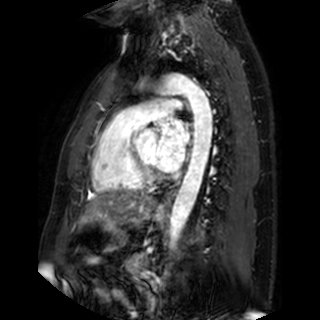
MR.

The left atrium is bounded by [x1=155, y1=117, x2=189, y2=171].